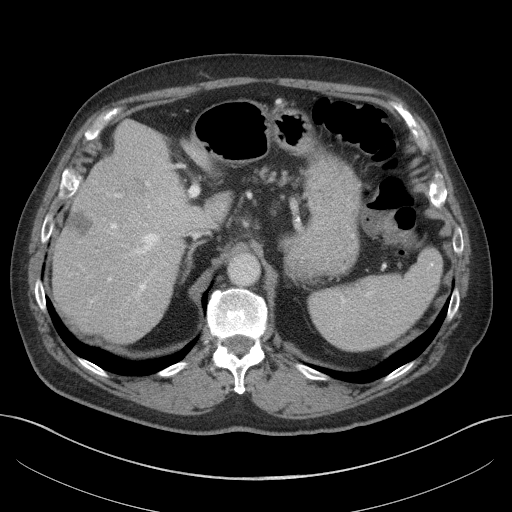

Abdomen; Computed tomography; 512x512
Annotated regions:
* liver: 51 118 192 344, 182 139 207 170
* liver lesion: 69 211 92 234